CT image | Slice 32/52

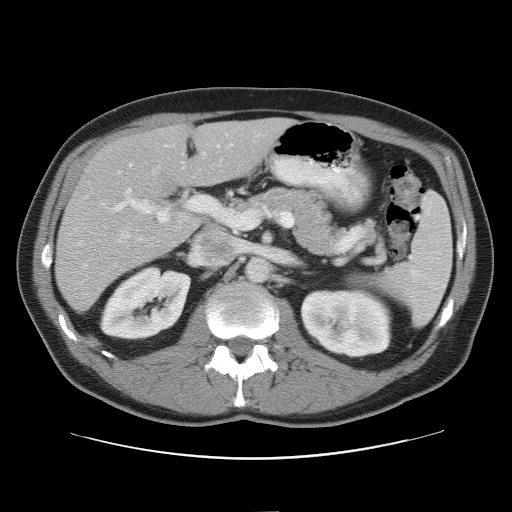 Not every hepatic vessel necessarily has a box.
The top 15 hepatic vessel regions (of 17) are bounded by box(118, 231, 128, 242); box(252, 137, 255, 140); box(138, 237, 141, 240); box(225, 134, 226, 136); box(129, 164, 131, 167); box(118, 171, 120, 173); box(227, 144, 231, 147); box(112, 189, 147, 211); box(217, 145, 218, 147); box(256, 134, 260, 136); box(165, 145, 173, 147); box(82, 264, 86, 268); box(152, 166, 159, 173); box(202, 153, 205, 154); box(160, 219, 168, 225).